512x512 px, CT scan slice, Image width 424 mm 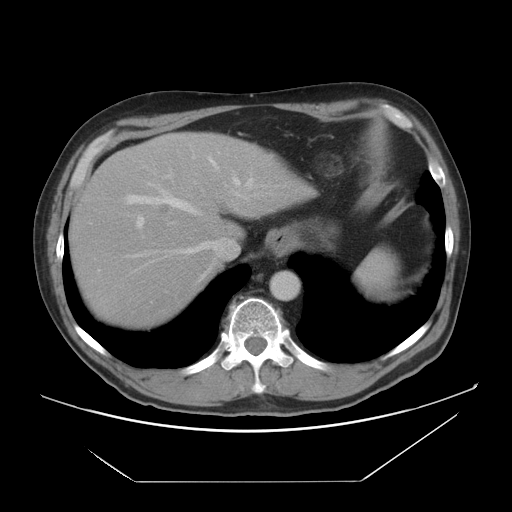

* liver: (69,132,316,327)
* hepatic lesion: (157,202,170,213)